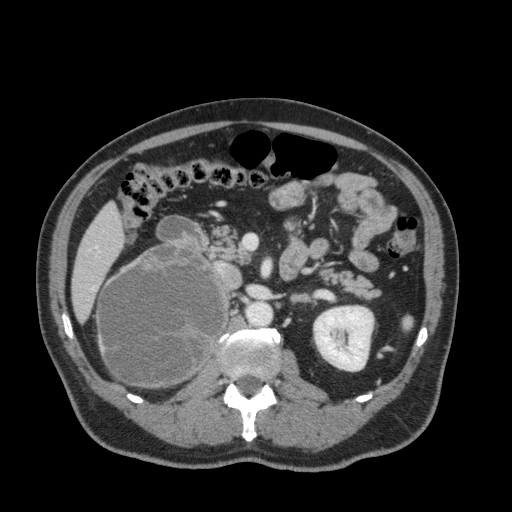 Computed tomography

<segmentation>
  <liver>(left=73, top=203, right=123, bottom=320)</liver>
  <kidney>(left=314, top=306, right=373, bottom=370)</kidney>
</segmentation>